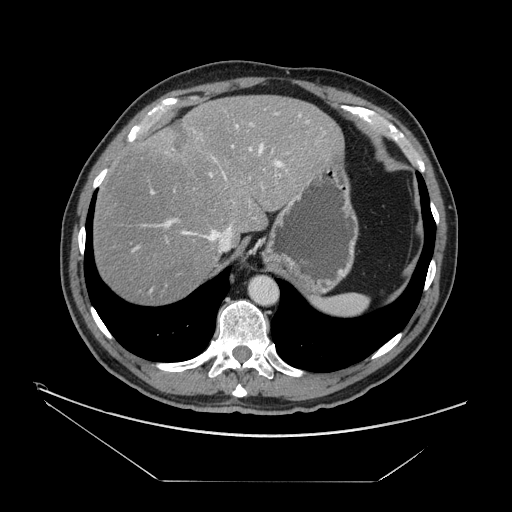

CT.

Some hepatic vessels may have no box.
The liver tumor lies within l=174, t=124, r=188, b=152. 8 hepatic vessel regions appear at l=259, t=145, r=262, b=152; l=166, t=220, r=172, b=225; l=208, t=231, r=218, b=239; l=185, t=232, r=188, b=233; l=276, t=161, r=282, b=166; l=249, t=148, r=251, b=150; l=223, t=173, r=225, b=177; l=228, t=228, r=230, b=230.